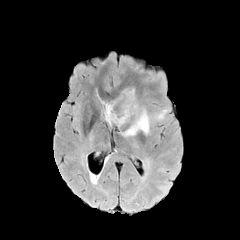
FLAIR magnetic resonance.
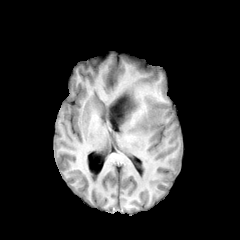
T1-weighted magnetic resonance.
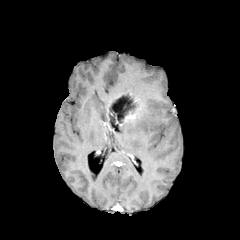
Same slice, post-contrast T1-weighted MR image.
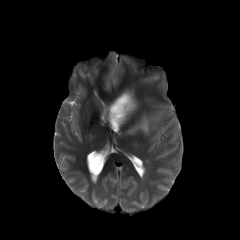
T2-weighted magnetic resonance.
Brain
2 edema regions appear at box=[102, 102, 112, 126]; box=[124, 109, 167, 135]. The enhancing tumor lies within box=[125, 114, 133, 121]. The non-enhancing tumor core lies within box=[108, 95, 135, 127].